Liver; Computed tomography 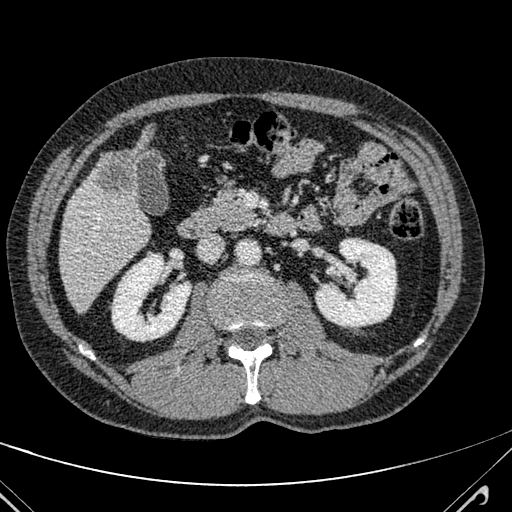 The liver is located at bbox=[60, 153, 148, 312]. The liver lesion is at bbox=[99, 126, 154, 193].